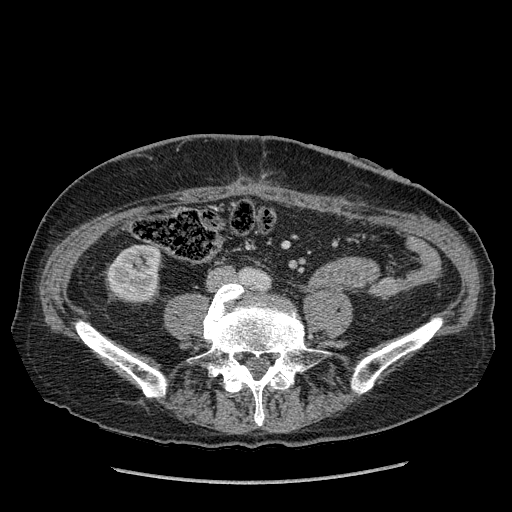

512x512; CT slice
The kidney is bounded by box(108, 245, 159, 300).